Slice 62/121, Field of view 418 mm wide, 1.25 mm slice spacing, CT scan slice
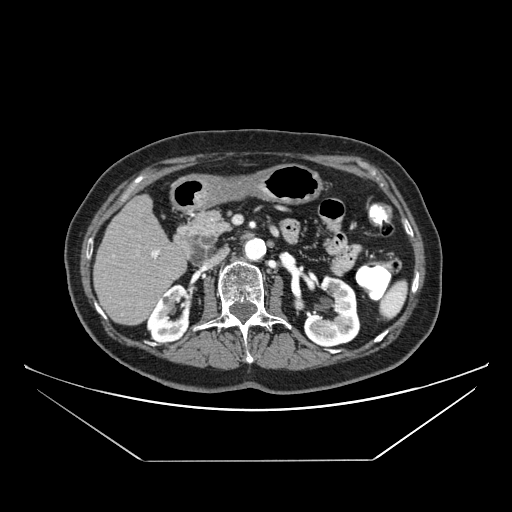 The pancreatic tumor appears at box=[189, 232, 215, 264]. The pancreas is bounded by box=[174, 208, 233, 262].